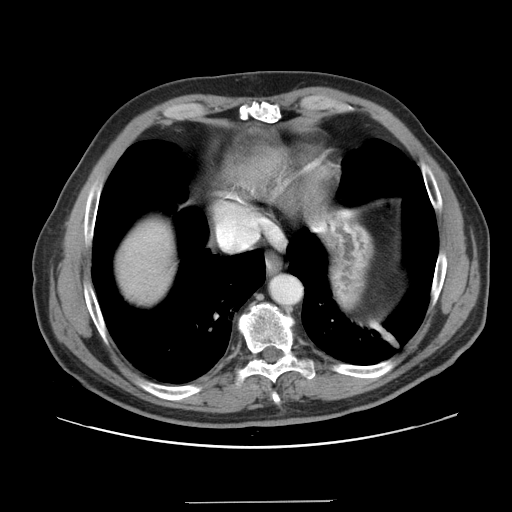
Liver. CT. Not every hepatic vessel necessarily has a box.
<segmentation>
  <hepatic_vessel>l=218, t=217, r=257, b=249</hepatic_vessel>
</segmentation>